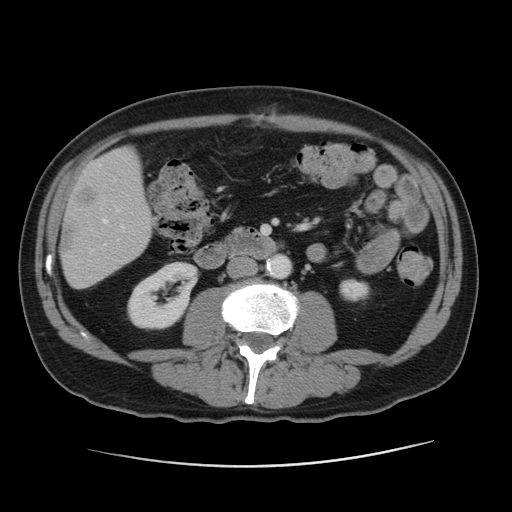

512x512; Computed tomography
liver: 62:150:149:286 | focal liver lesion: 78:187:96:205, 59:228:73:251 | kidney: 129:263:195:327, 339:279:369:301